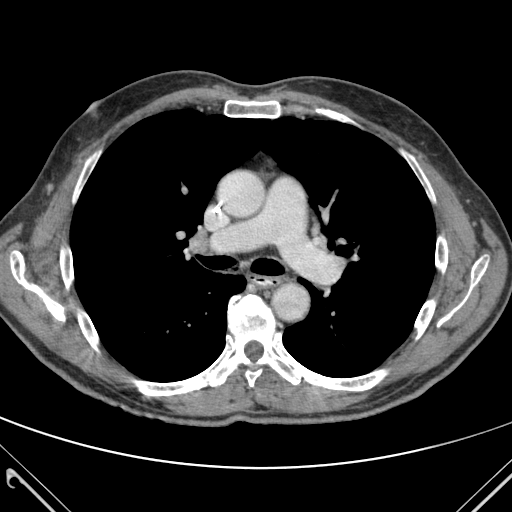
Chest | CT
Bone: bounding box left=415, top=300, right=435, bottom=338; left=73, top=154, right=96, bottom=201; left=437, top=255, right=488, bottom=326; left=435, top=237, right=447, bottom=272; left=403, top=152, right=434, bottom=200; left=10, top=251, right=64, bottom=320; left=223, top=100, right=292, bottom=117; left=134, top=295, right=386, bottom=395; left=60, top=249, right=73, bottom=288; left=316, top=109, right=353, bottom=122; left=78, top=312, right=97, bottom=350.
Lung: bounding box left=70, top=109, right=435, bottom=381.